Slice 43/119; CT scan slice

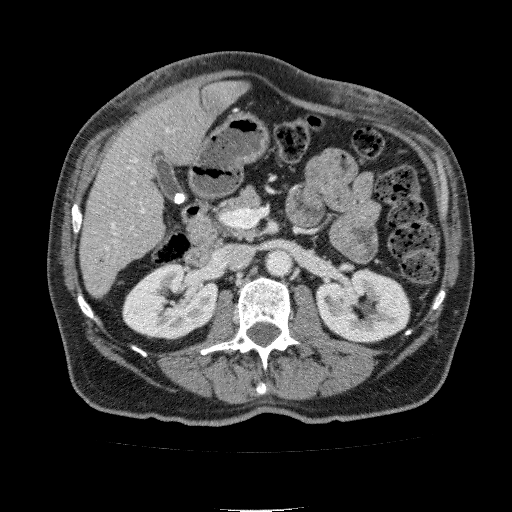
liver: region(81, 80, 251, 297) | kidney: region(123, 265, 216, 337); region(317, 271, 409, 341)